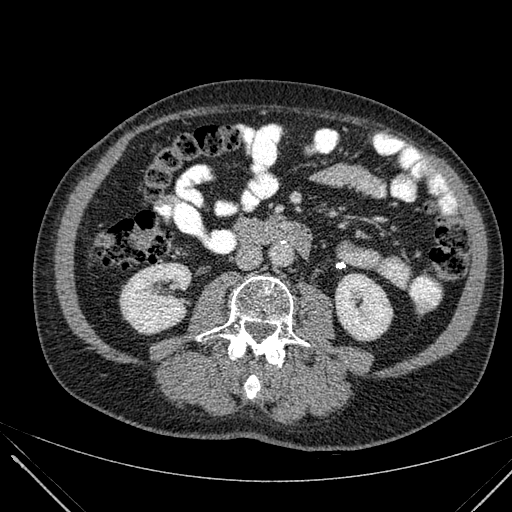

Abdomen; CT

2 kidney regions are located at (x1=120, y1=263, x2=190, y2=332), (x1=335, y1=274, x2=391, y2=340).